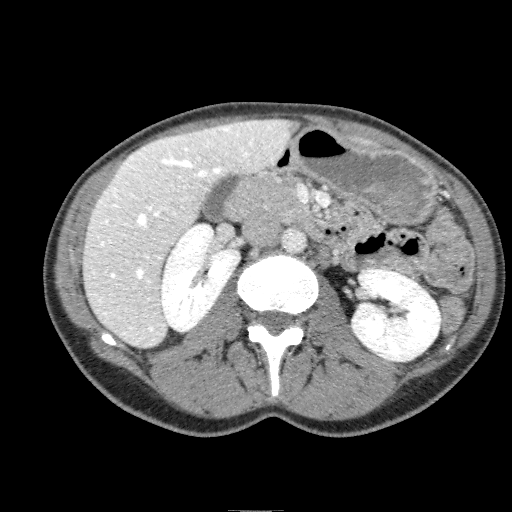

Image size 512x512. CT slice.

Hepatic lesion: bounding box bbox(287, 120, 298, 133).
Liver: bounding box bbox(350, 137, 379, 146); bbox(82, 119, 293, 347).
Kidney: bounding box bbox(352, 269, 440, 360); bbox(161, 224, 239, 331).